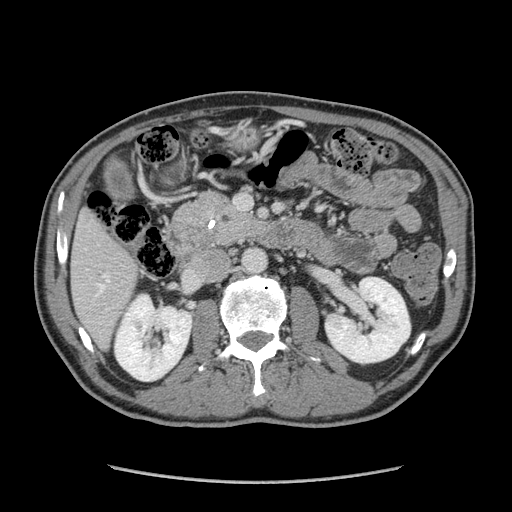

CT slice
The pancreas is at rect(173, 188, 264, 247).